Slice 447/896, Computed tomography

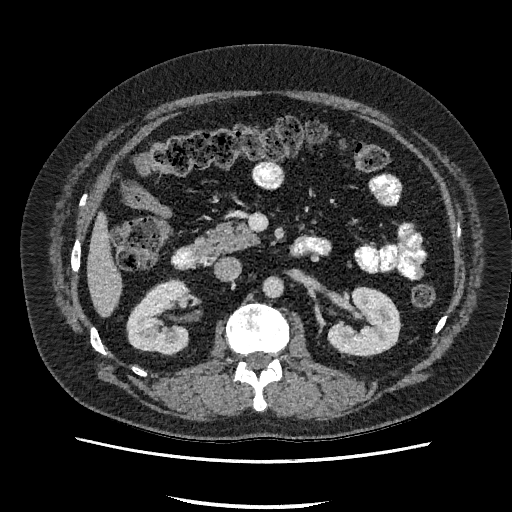 2 kidney regions are bounded by [328, 288, 399, 354], [128, 281, 187, 352]. The liver lies within [88, 212, 122, 316].